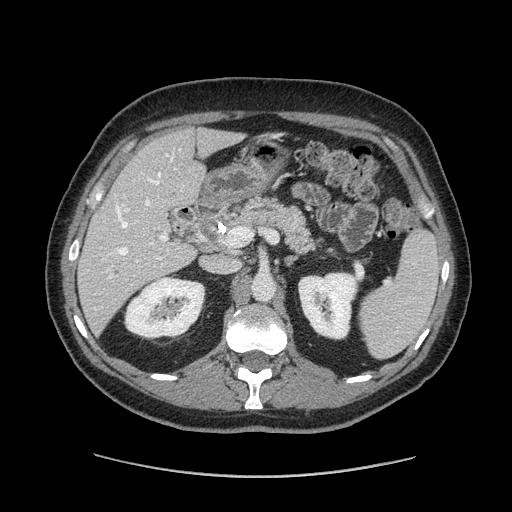 CT
Pancreas at <bbox>233, 198, 315, 252</bbox>.